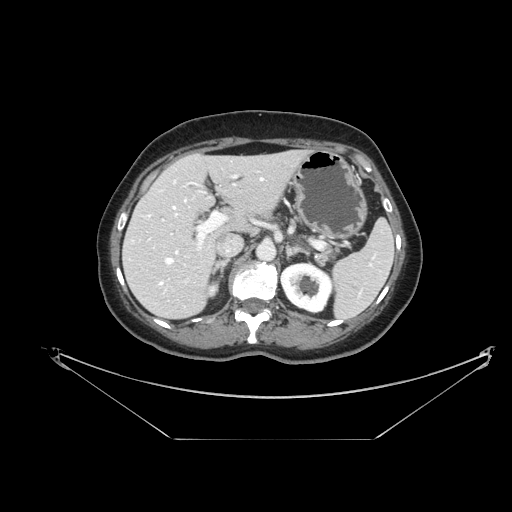 CT scan slice

The pancreas appears at [316,248,335,264].